FLAIR MRI.
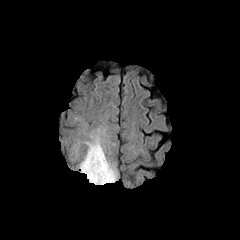
T1-weighted MRI.
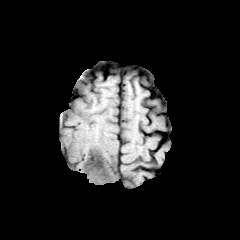
Post-contrast T1-weighted magnetic resonance.
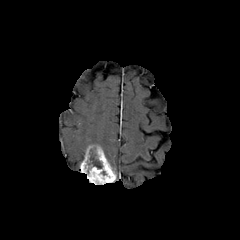
T2-weighted magnetic resonance.
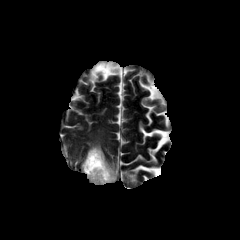
Brain
Edema: bbox(71, 124, 119, 177).
Non-enhancing tumor core: bbox(87, 154, 101, 168).
Enhancing tumor: bbox(81, 144, 116, 184).